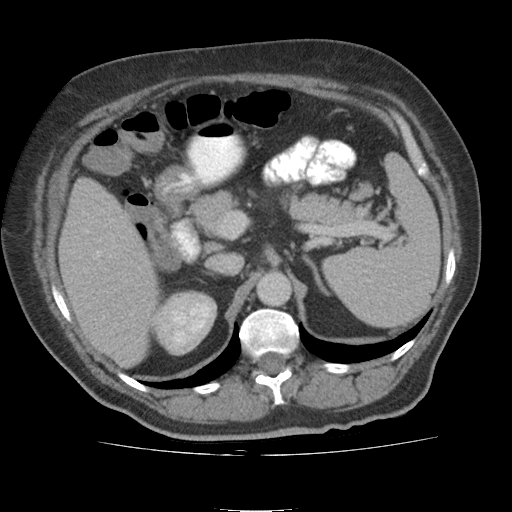
Computed tomography
The kidney is located at [x1=157, y1=294, x2=211, y2=347]. The liver is located at [x1=60, y1=182, x2=158, y2=363].